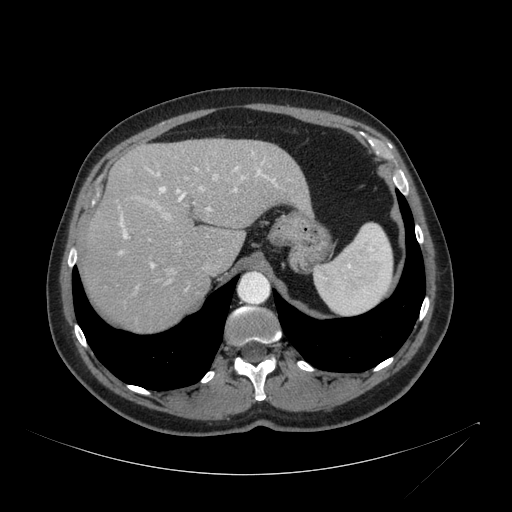

512x512 px; Computed tomography
Annotated regions:
• liver: (82,139,312,331)